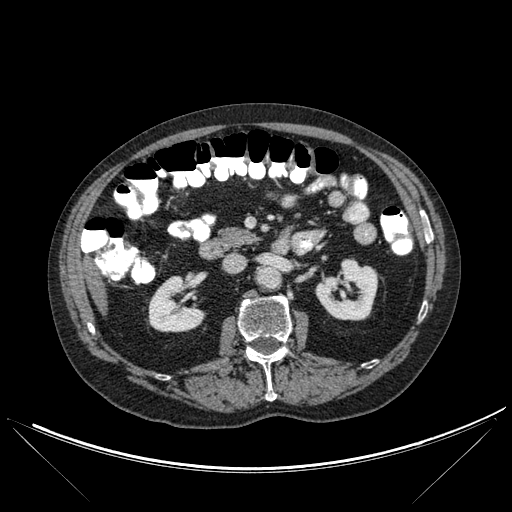 CT slice
liver: x1=84, y1=262, x2=93, y2=276; x1=87, y1=276, x2=106, y2=313 | kidney: x1=187, y1=276, x2=200, y2=286; x1=149, y1=276, x2=203, y2=331; x1=316, y1=259, x2=377, y2=319 | bone: x1=246, y1=346, x2=287, y2=400; x1=238, y1=296, x2=291, y2=342